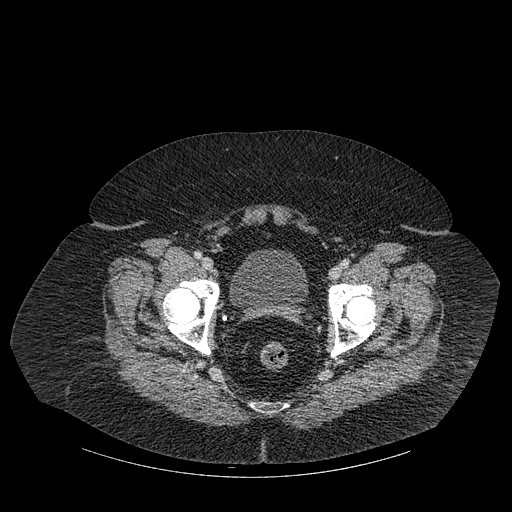 CT slice. bone: bbox=[250, 403, 274, 412]; bbox=[329, 284, 376, 357]; bbox=[163, 279, 219, 354] | urinary bladder: bbox=[230, 248, 308, 320]